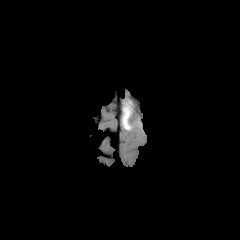
FLAIR MRI.
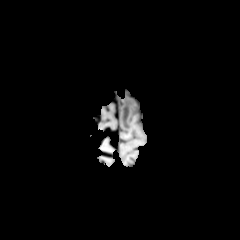
T1-weighted MR.
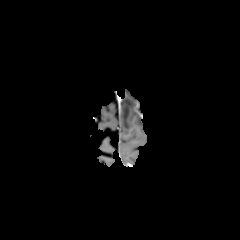
Post-contrast T1-weighted MR image.
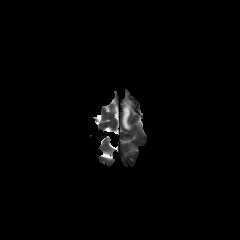
Same slice, T2-weighted MR image.
Edema — {"x1": 122, "y1": 100, "x2": 131, "y2": 130}.